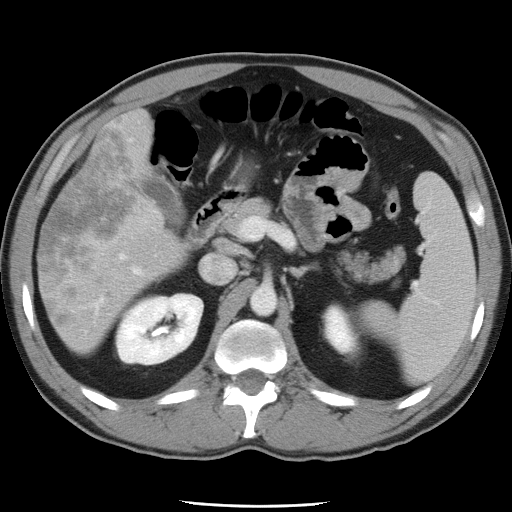

CT image, Abdomen
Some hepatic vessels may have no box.
hepatic vessel: (left=133, top=268, right=138, bottom=273), (left=243, top=216, right=255, bottom=238), (left=99, top=298, right=102, bottom=301), (left=120, top=256, right=123, bottom=257)